Liver; Slice index 377; Computed tomography

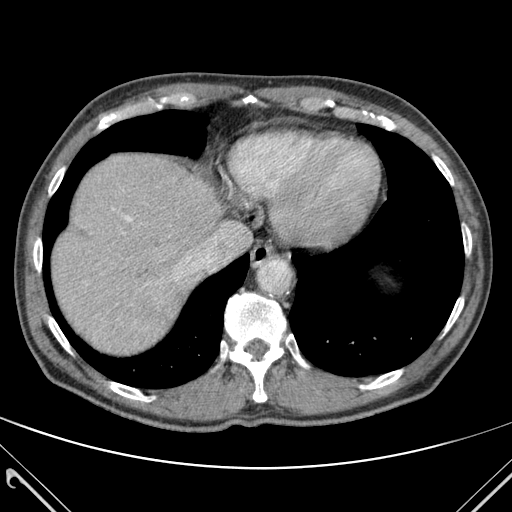

Bone: bounding box 243 95 258 103, 445 298 463 332, 98 113 116 128, 33 238 42 271, 360 370 401 389, 110 382 152 401, 221 293 285 401, 433 156 453 184, 462 227 471 253, 49 316 71 352, 48 168 64 194, 377 116 395 129, 286 334 307 366.
Lung: bounding box 289 124 463 376, 43 110 249 388.
Liver: bounding box 52 154 220 354.